CT scan slice; 512x512

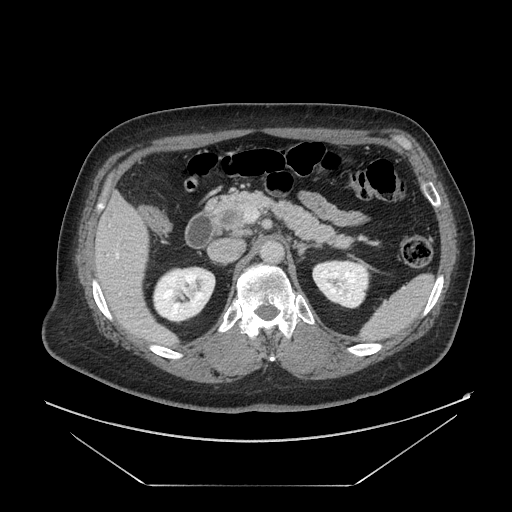

Pancreas = <box>211,192,354,248</box>.
Pancreatic tumor = <box>222,211,236,224</box>.